CT scan slice, Field of view 404 mm wide, 1.50 mm slice spacing, Image size 512x512

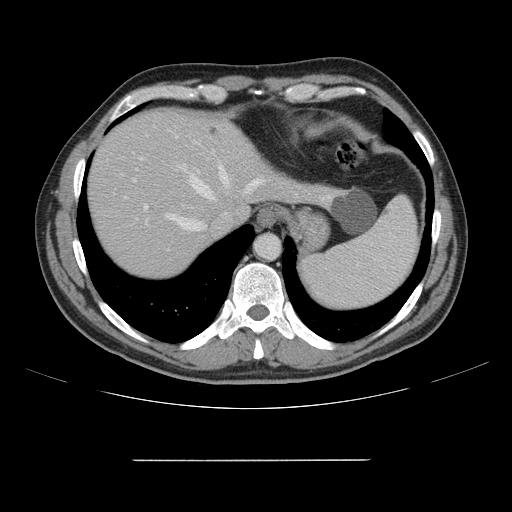
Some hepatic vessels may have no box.
Hepatic vessel: bbox(245, 179, 263, 192); bbox(321, 198, 324, 199); bbox(125, 197, 126, 198); bbox(220, 171, 228, 185); bbox(166, 214, 191, 228); bbox(145, 206, 146, 210); bbox(133, 179, 135, 181); bbox(140, 158, 143, 158); bbox(146, 220, 147, 223); bbox(212, 150, 213, 152); bbox(178, 164, 185, 170); bbox(194, 222, 205, 230); bbox(190, 173, 214, 199).